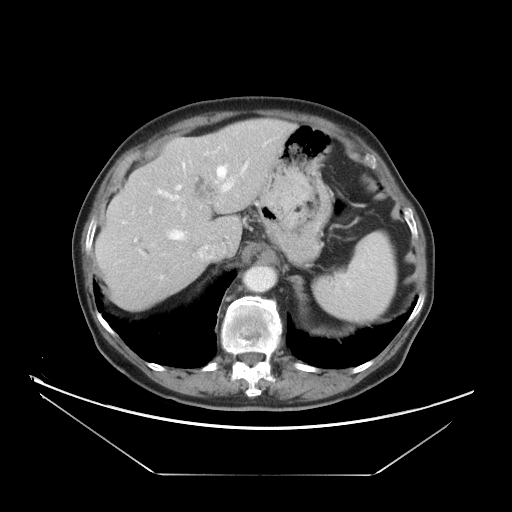
CT scan slice. 512x512.

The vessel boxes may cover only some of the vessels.
Hepatic vessel — 223 184 230 190, 165 193 167 194, 216 164 228 182, 170 232 183 238, 170 196 177 197.